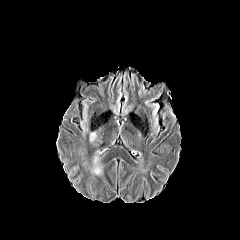
FLAIR MR image.
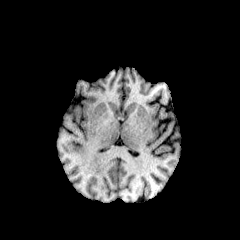
T1-weighted MR.
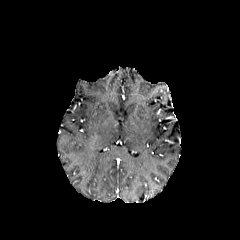
Post-contrast T1-weighted MR image of the same slice.
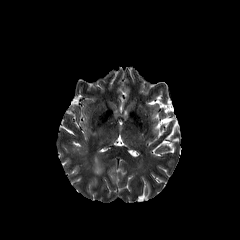
T2-weighted MR image.
Head, 240x240 px
<segmentation>
  <edema><box>91,156,103,175</box></edema>
</segmentation>